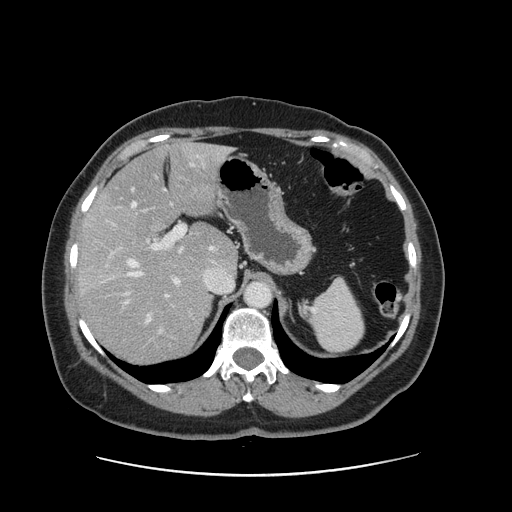

Abdomen, Computed tomography
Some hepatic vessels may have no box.
12 hepatic vessel regions appear at rect(110, 252, 113, 255); rect(132, 188, 134, 190); rect(159, 330, 161, 332); rect(147, 314, 151, 321); rect(148, 239, 149, 241); rect(129, 260, 142, 276); rect(125, 300, 128, 303); rect(174, 278, 178, 283); rect(126, 293, 128, 294); rect(166, 295, 168, 296); rect(190, 163, 194, 165); rect(180, 247, 182, 252).